Slice 680 of 685, CT slice 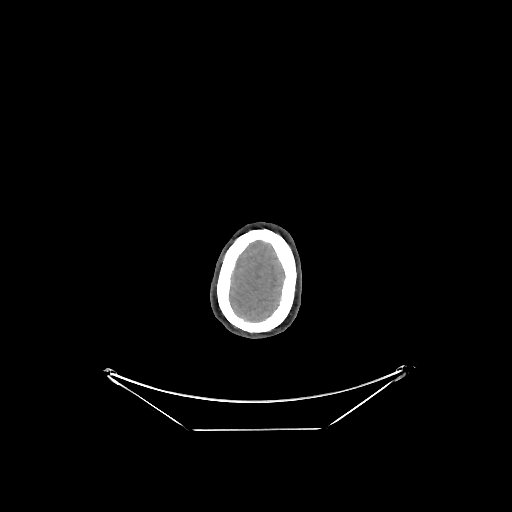 Brain: bounding box region(229, 240, 284, 322).